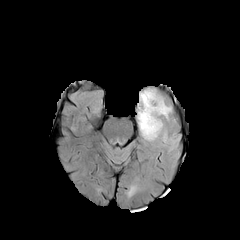
FLAIR MR.
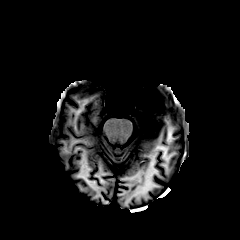
T1-weighted MR.
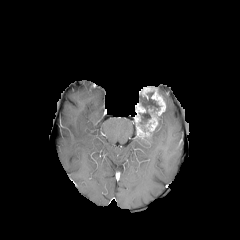
Same slice, post-contrast T1-weighted MRI.
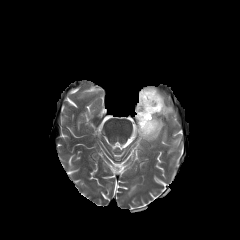
Same slice, T2-weighted MRI.
2 edema regions appear at (144, 119, 163, 143), (162, 104, 172, 120). The non-enhancing tumor core is bounded by (139, 92, 159, 127). The enhancing tumor is bounded by (136, 87, 166, 138).